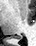

36x46 px. MRI. Hippocampus.
<segmentation>
  <posterior_hippocampus>box(13, 35, 20, 38); box(21, 36, 22, 38)</posterior_hippocampus>
</segmentation>